CT scan slice, Slice 374 of 722, Liver 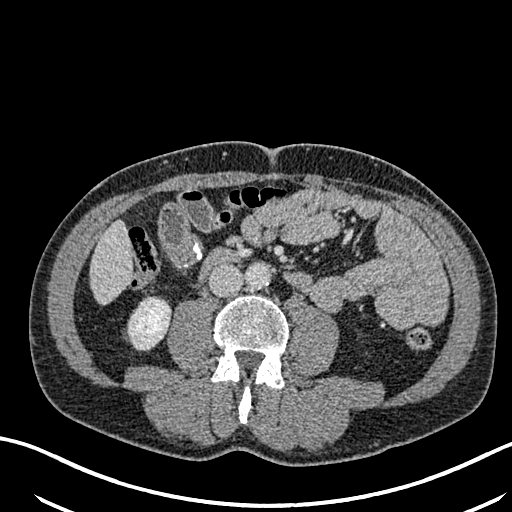

Segmented structures:
* liver: region(91, 220, 131, 303)
* kidney: region(128, 298, 170, 349)